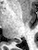 Medial temporal lobe, MRI
Posterior hippocampus at (x1=13, y1=40, x2=21, y2=43).